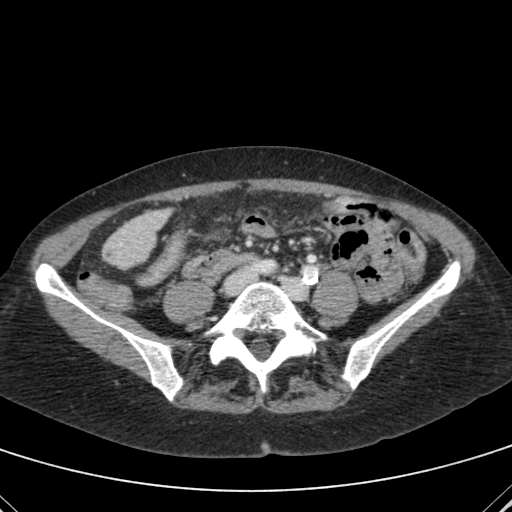 Abdomen, CT image

{"liver": ["[x1=104, y1=209, x2=170, y2=266]"]}